Brain; 240x240; Image width 240 mm; Slice 43/155
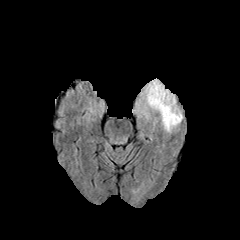
FLAIR MR.
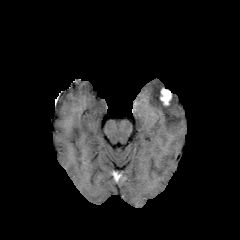
T1-weighted MR image.
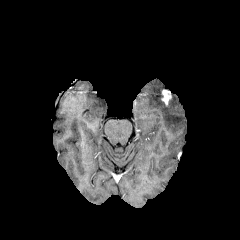
Post-contrast T1-weighted MRI.
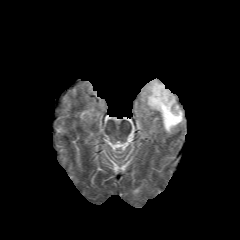
Same slice, T2-weighted MR.
Enhancing tumor: <bbox>161, 89, 171, 105</bbox>.
Edema: <bbox>136, 78, 182, 134</bbox>.